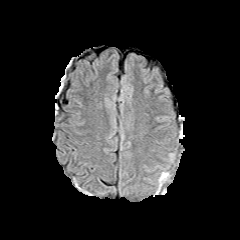
FLAIR MR image.
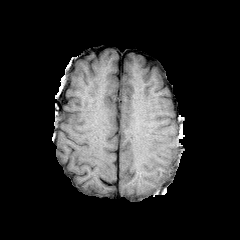
T1-weighted MR image of the same slice.
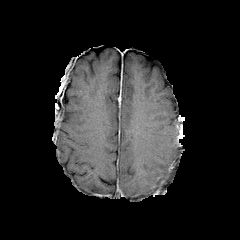
Post-contrast T1-weighted MR image of the same slice.
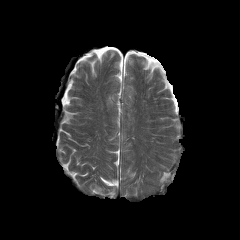
T2-weighted MR image.
Head
The edema is bounded by box(159, 172, 167, 182).